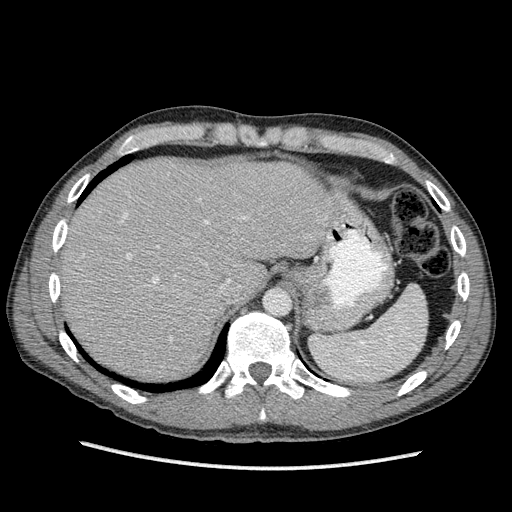

CT. The liver appears at <box>56,156,341,382</box>.